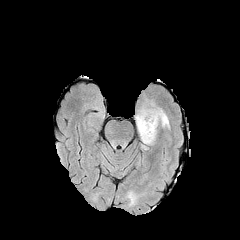
FLAIR MR image.
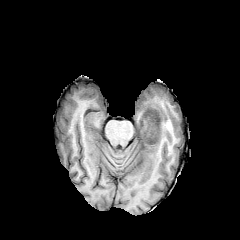
T1-weighted magnetic resonance of the same slice.
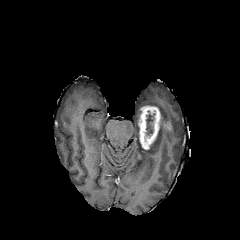
Same slice, post-contrast T1-weighted MRI.
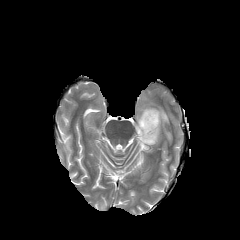
T2-weighted magnetic resonance of the same slice.
Image size 240x240 | Head
<segmentation>
  <edema>159, 109, 169, 130</edema>
  <non-enhancing_tumor_core>145, 110, 155, 136</non-enhancing_tumor_core>
  <enhancing_tumor>138, 106, 160, 149</enhancing_tumor>
</segmentation>